Computed tomography | Slice 52/107 | Abdomen

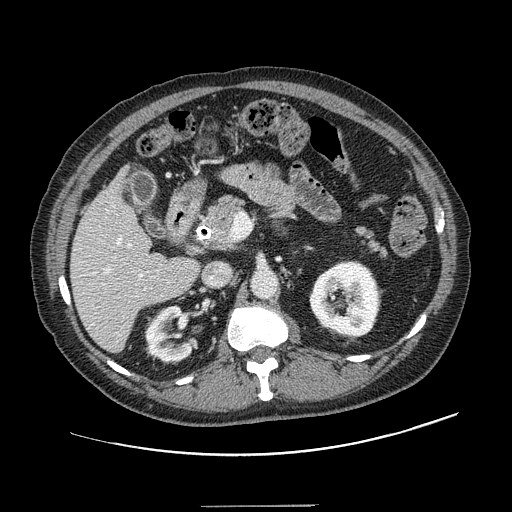
The pancreatic tumor appears at 211, 240, 223, 251. 2 pancreas regions are bounded by 351, 225, 388, 263; 201, 194, 247, 251.